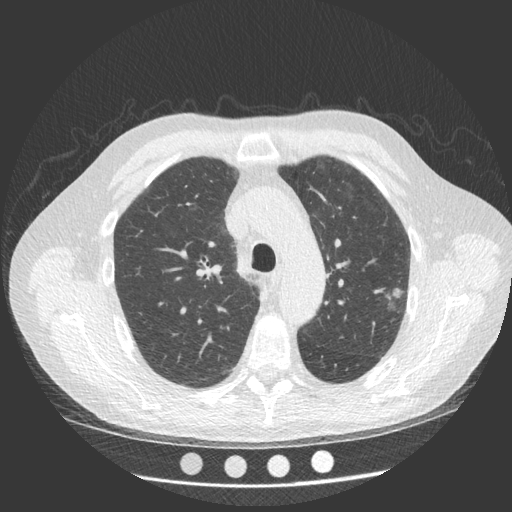
Computed tomography

Annotated regions:
* lung tumor: l=383, t=287, r=406, b=313